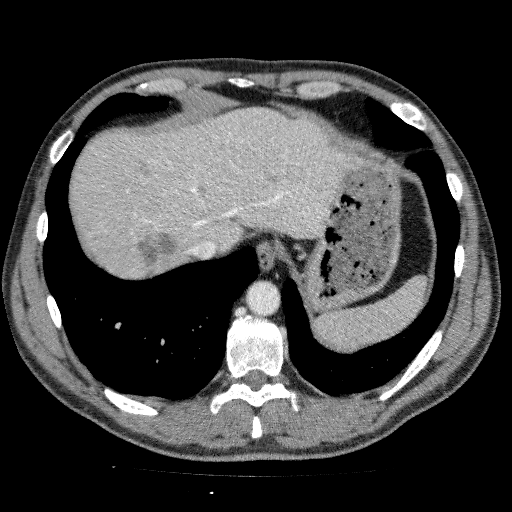
CT

4 focal liver lesion regions are located at (left=137, top=160, right=150, bottom=177), (left=263, top=171, right=277, bottom=184), (left=136, top=231, right=178, bottom=272), (left=197, top=185, right=208, bottom=195). The liver lies within (left=71, top=107, right=344, bottom=279).